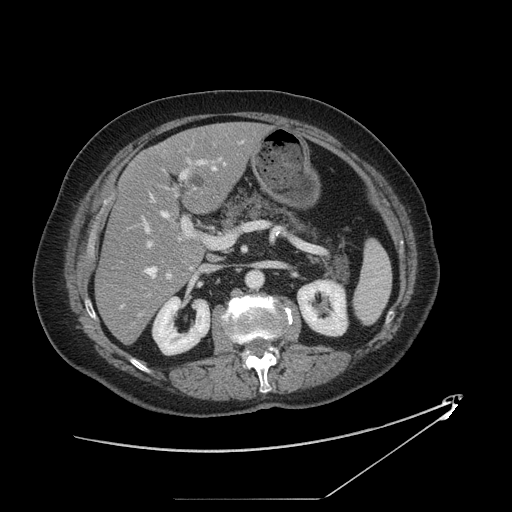
Abdomen; 512x512; CT image
The pancreas appears at bbox=[218, 185, 352, 279].